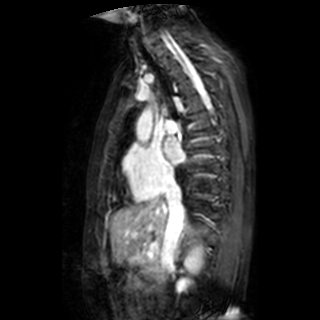

Magnetic resonance. 320x320. The left atrium lies within (x1=163, y1=138, x2=184, y2=164).